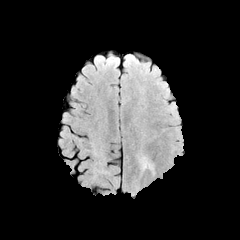
FLAIR magnetic resonance.
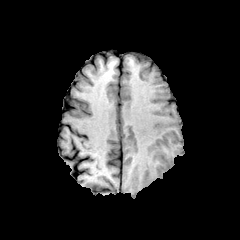
T1-weighted MR of the same slice.
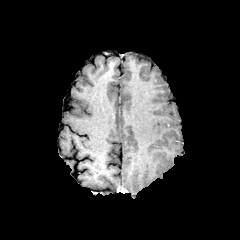
Same slice, post-contrast T1-weighted MRI.
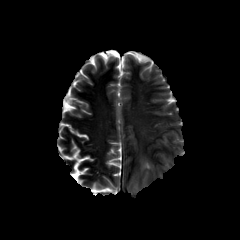
Same slice, T2-weighted MR image.
240x240 px
The edema is bounded by l=143, t=160, r=150, b=168.